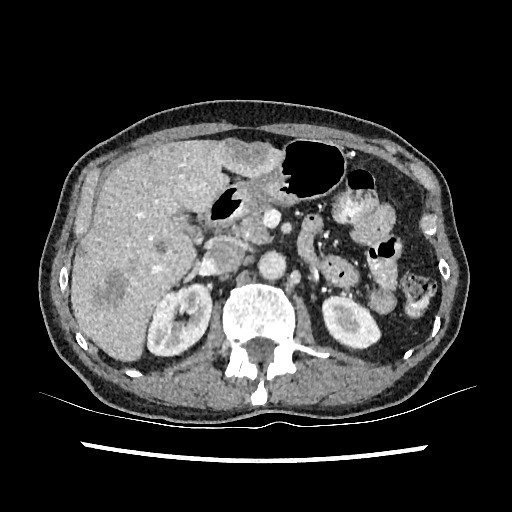 Image size 512x512 | Liver | CT slice

The liver is located at <bbox>71, 141, 281, 359</bbox>. 4 liver lesion regions appear at <bbox>93, 268, 125, 306</bbox>, <bbox>154, 240, 167, 253</bbox>, <bbox>78, 246, 86, 255</bbox>, <bbox>220, 139, 270, 165</bbox>. 2 kidney regions are bounded by <bbox>323, 297, 379, 347</bbox>, <bbox>148, 284, 211, 357</bbox>.